Liver; 512x512; CT 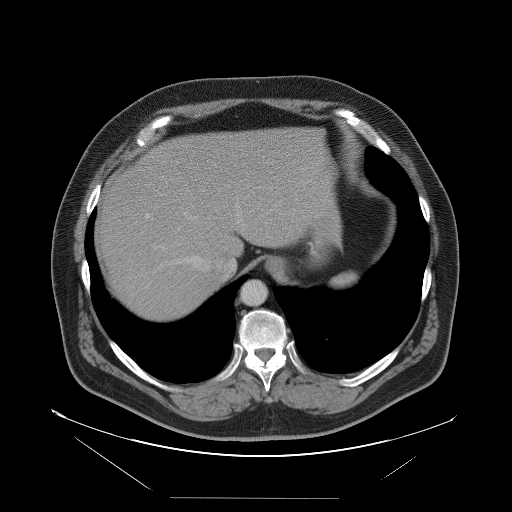 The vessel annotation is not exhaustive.
6 hepatic vessel regions are bounded by 146 214 148 217, 162 246 165 250, 186 256 201 266, 236 213 239 216, 175 260 179 263, 228 259 235 270.